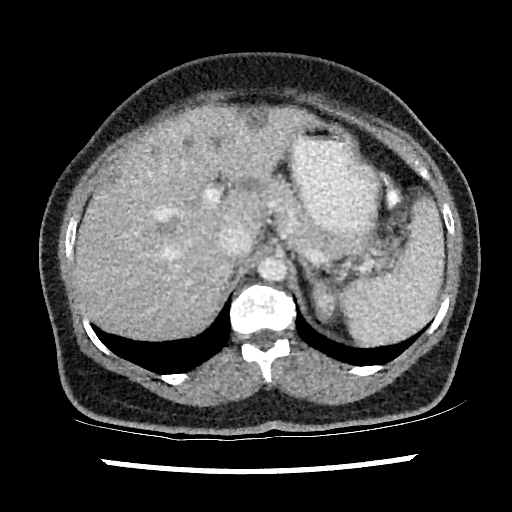

CT slice
The liver is bounded by box(72, 107, 307, 338). 4 focal liver lesion regions are located at box(182, 138, 193, 148); box(243, 108, 268, 129); box(106, 170, 119, 185); box(239, 177, 261, 190).